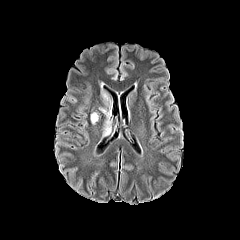
FLAIR MR.
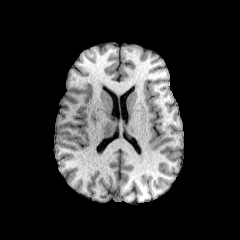
T1-weighted magnetic resonance.
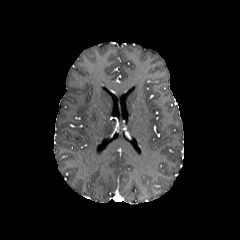
Post-contrast T1-weighted MRI.
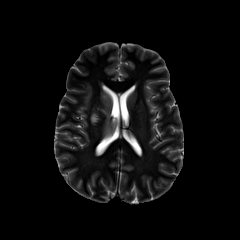
T2-weighted MRI of the same slice.
Brain | 240x240
Findings:
* edema: (x1=90, y1=112, x2=100, y2=124), (x1=99, y1=84, x2=112, y2=139)